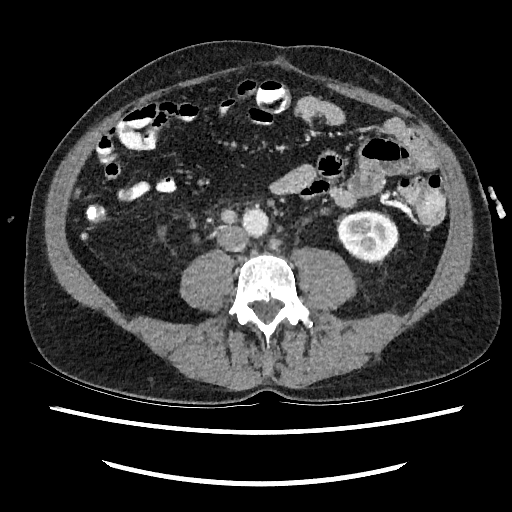 Computed tomography | Abdomen
<segmentation>
  <kidney>bbox(338, 212, 397, 260)</kidney>
</segmentation>